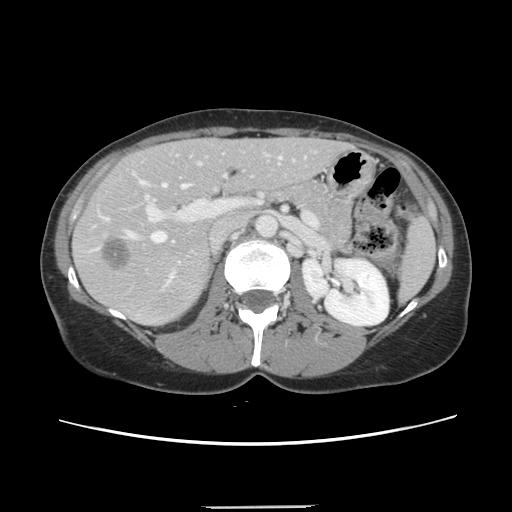
CT image. Liver.
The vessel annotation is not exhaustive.
Annotated regions:
- liver tumor: region(102, 238, 130, 269)
- hepatic vessel: region(139, 180, 145, 184); region(197, 161, 200, 164); region(133, 172, 134, 174); region(128, 232, 136, 237); region(150, 216, 155, 221); region(99, 214, 108, 220); region(147, 208, 147, 211); region(151, 199, 154, 204); region(162, 183, 165, 186); region(145, 195, 148, 199); region(150, 231, 165, 242); region(278, 156, 280, 163); region(182, 184, 188, 187)